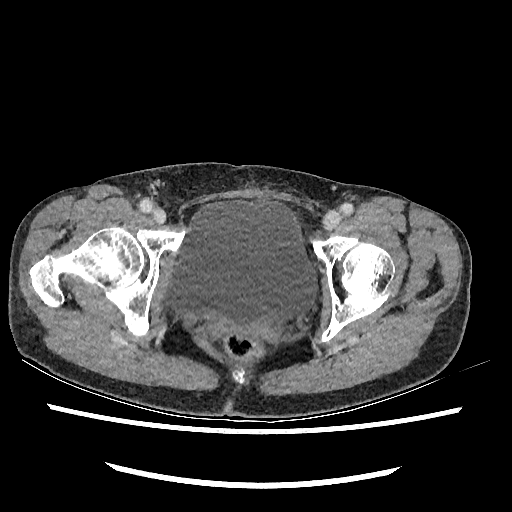
Pelvis | 512x512 | CT image
{
  "urinary_bladder": [
    "box(163, 196, 317, 330)"
  ]
}